CT image

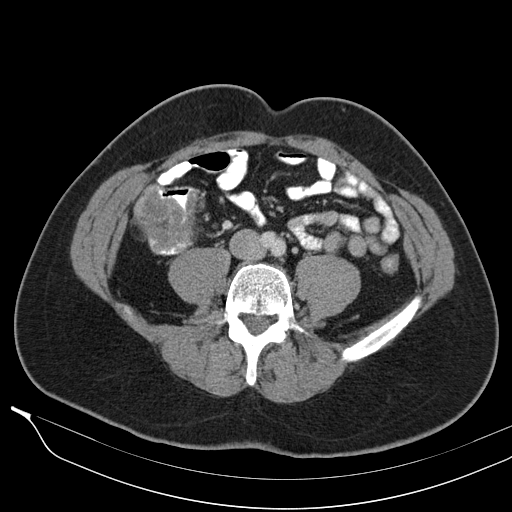 Findings:
* colon tumor: left=134, top=186, right=196, bottom=250